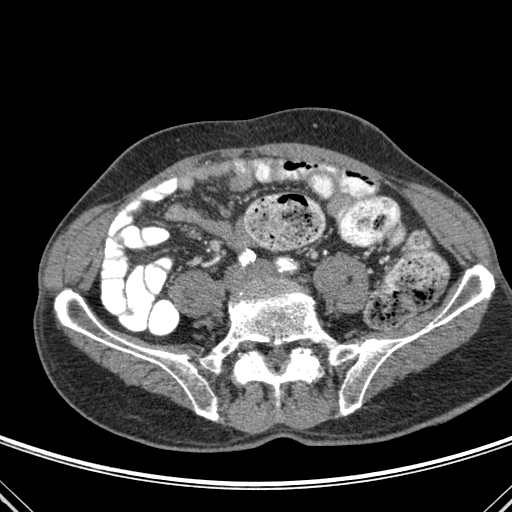
CT
2 bone regions appear at [54, 264, 494, 420], [233, 349, 321, 397].